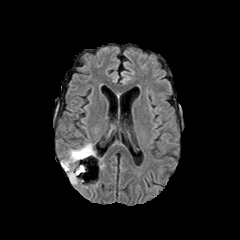
FLAIR magnetic resonance.
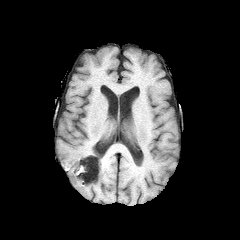
T1-weighted MR.
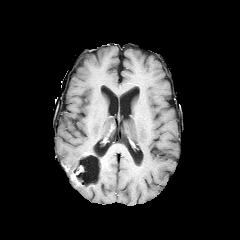
Post-contrast T1-weighted MR image.
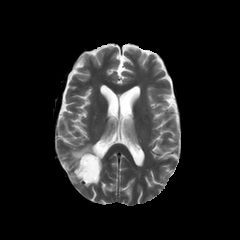
T2-weighted magnetic resonance of the same slice.
{
  "non-enhancing_tumor_core": [
    "<bbox>66, 147, 96, 180</bbox>"
  ],
  "edema": [
    "<bbox>61, 143, 94, 170</bbox>"
  ]
}